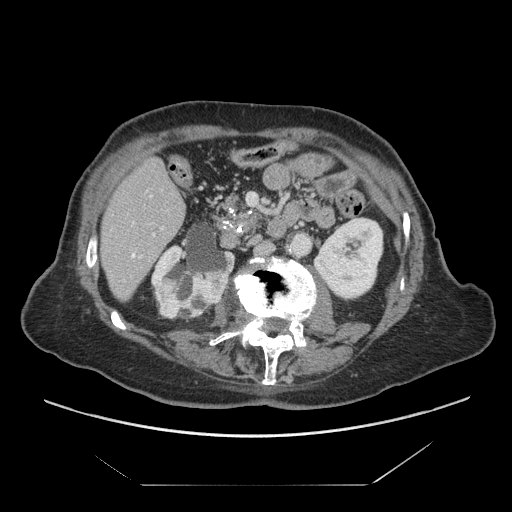
CT slice. Segmented structures:
* pancreas: [x1=210, y1=194, x2=265, y2=233]
* pancreatic tumor: [x1=241, y1=214, x2=259, y2=230]